Slice index 22. CT slice. 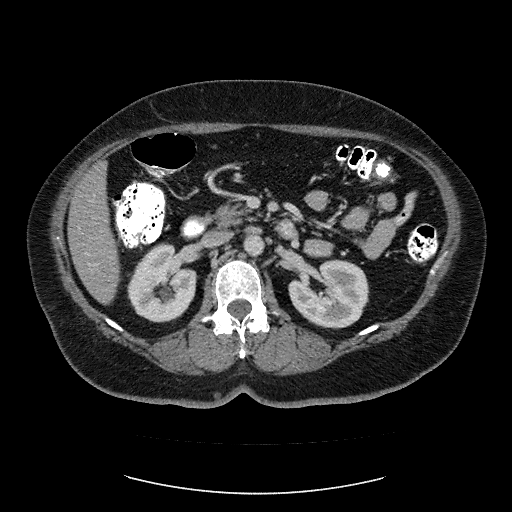
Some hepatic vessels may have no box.
{"hepatic_vessel": ["(x1=91, y1=200, x2=94, y2=201)"]}